Image size 240x240; Image width 240 mm; Head
FLAIR MRI.
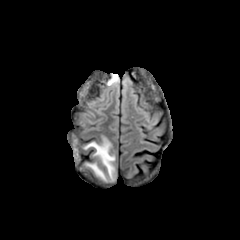
T1-weighted MR image.
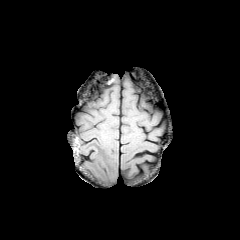
Post-contrast T1-weighted magnetic resonance.
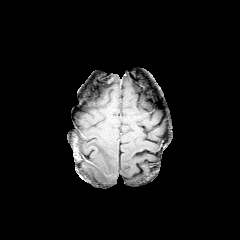
T2-weighted magnetic resonance.
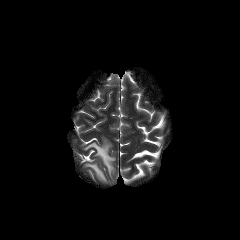
The edema appears at l=84, t=137, r=115, b=181.